Head
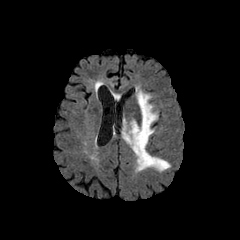
FLAIR MR.
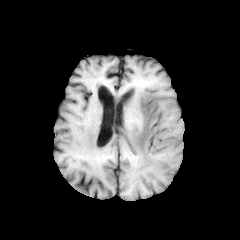
Same slice, T1-weighted magnetic resonance.
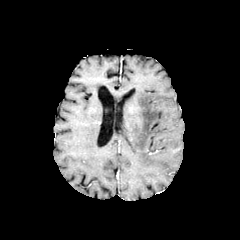
Same slice, post-contrast T1-weighted MR.
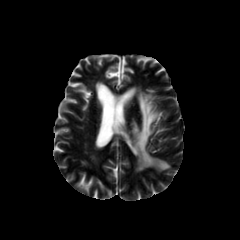
Same slice, T2-weighted MR image.
edema: box=[120, 87, 170, 172]